CT slice.

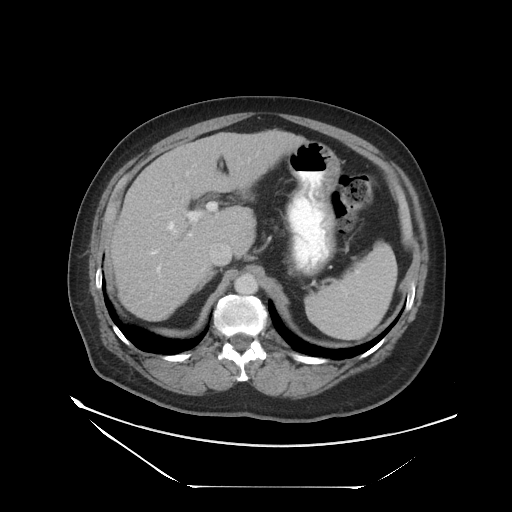
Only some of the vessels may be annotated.
Hepatic vessel at left=182, top=211, right=202, bottom=224; left=158, top=267, right=159, bottom=271; left=168, top=221, right=176, bottom=233.